Computed tomography
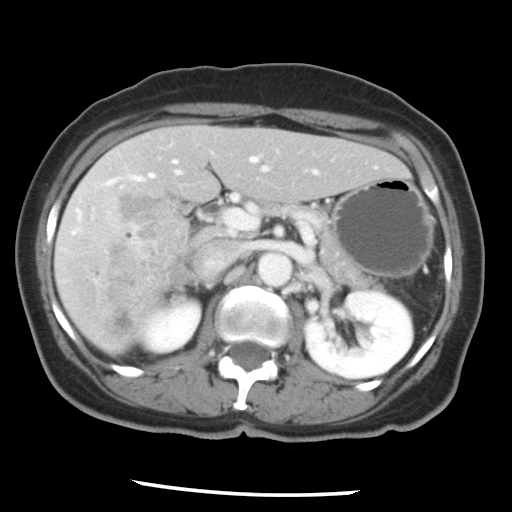 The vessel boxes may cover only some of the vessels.
<segmentation>
  <hepatic_vessel>left=224, top=209, right=258, bottom=234; left=148, top=173, right=153, bottom=177; left=263, top=166, right=267, bottom=169; left=106, top=178, right=119, bottom=184; left=174, top=168, right=179, bottom=174; left=174, top=160, right=176, bottom=162; left=77, top=211, right=80, bottom=215; left=72, top=231, right=74, bottom=232; left=313, top=170, right=317, bottom=173; left=129, top=174, right=141, bottom=180; left=240, top=243, right=273, bottom=249; left=250, top=156, right=257, bottom=162; left=204, top=254, right=225, bottom=270</hepatic_vessel>
  <liver_tumor>left=102, top=190, right=184, bottom=343</liver_tumor>
</segmentation>